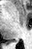

MR | 32x49 px
The posterior hippocampus appears at (x1=8, y1=40, x2=17, y2=42).